Field of view 36 mm wide, 1.00 mm slice spacing | MR | Medial temporal lobe
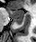
Posterior hippocampus: <box>13,21,22,24</box>.
Anterior hippocampus: <box>7,8,23,20</box>.